CT scan slice | Pelvis
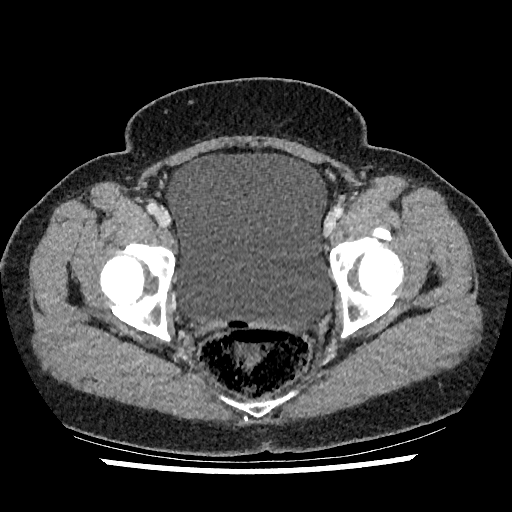

{
  "urinary_bladder": [
    "bbox=[166, 153, 333, 332]"
  ]
}